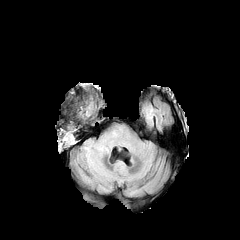
FLAIR MR image.
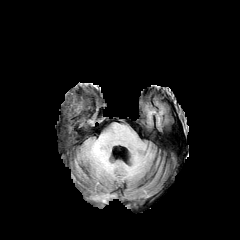
T1-weighted MR.
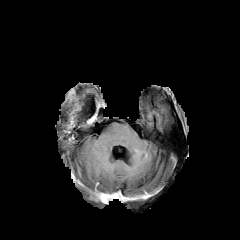
Same slice, post-contrast T1-weighted MR.
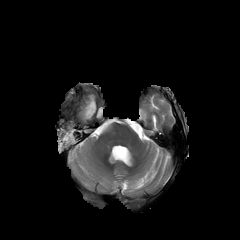
T2-weighted magnetic resonance.
240x240
edema:
  - {"x1": 84, "y1": 146, "x2": 98, "y2": 172}
non-enhancing_tumor_core:
  - {"x1": 64, "y1": 128, "x2": 75, "y2": 146}